FLAIR MR.
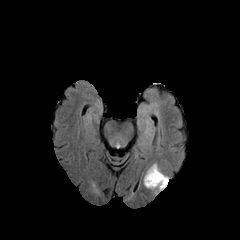
T1-weighted MR image.
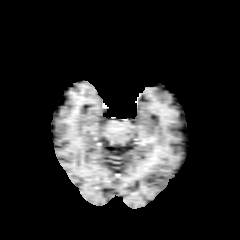
Post-contrast T1-weighted magnetic resonance.
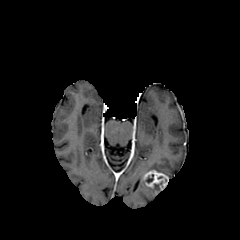
T2-weighted MR image.
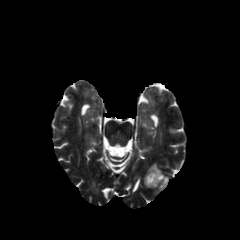
Image size 240x240; Head
Edema: bounding box {"x1": 144, "y1": 162, "x2": 164, "y2": 174}, {"x1": 142, "y1": 177, "x2": 160, "y2": 194}.
Enhancing tumor: bounding box {"x1": 143, "y1": 170, "x2": 168, "y2": 190}.